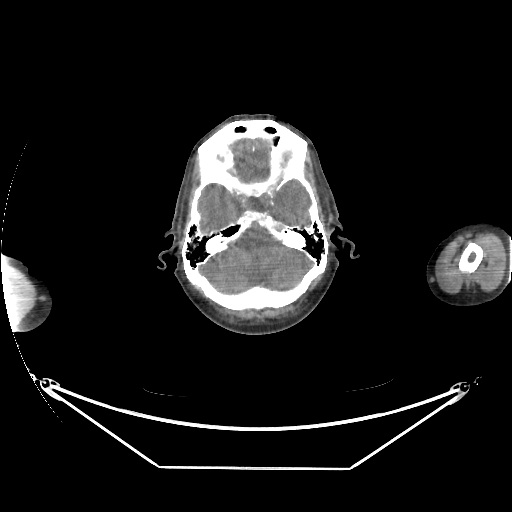 CT slice, Head
{"brain": ["l=197, t=179, r=311, b=236", "l=227, t=137, r=274, b=184", "l=198, t=219, r=314, b=294"]}